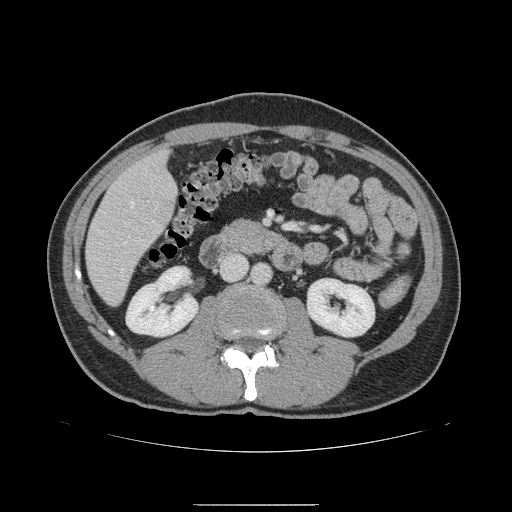

CT slice
Findings:
• pancreas: region(222, 220, 282, 254)